512x512; CT
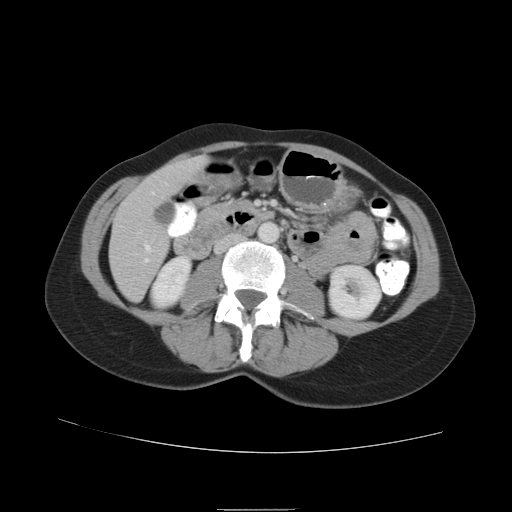 Pancreas: bounding box (326, 234, 370, 262), (220, 207, 226, 219), (203, 209, 217, 224).